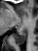 38x51 | MR
posterior_hippocampus:
  - region(15, 32, 26, 44)